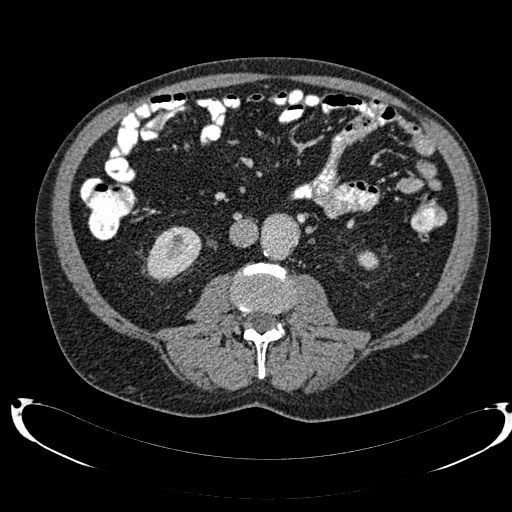

CT image

Annotated regions:
• kidney: {"x1": 147, "y1": 227, "x2": 201, "y2": 280}, {"x1": 358, "y1": 251, "x2": 377, "y2": 269}